512x512 px, Slice 50/164, Computed tomography 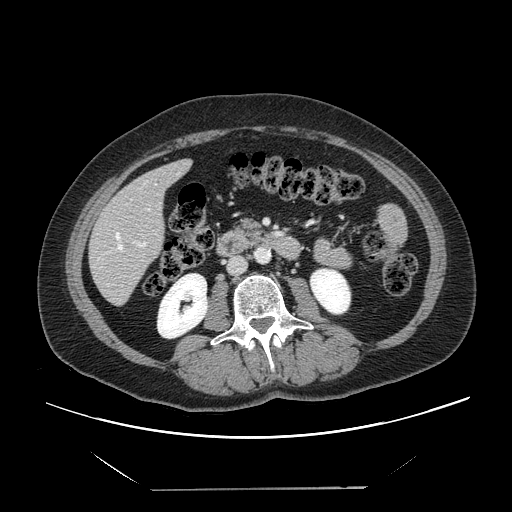
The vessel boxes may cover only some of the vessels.
Hepatic vessel: bounding box box(133, 241, 145, 247); box(147, 208, 150, 210); box(106, 251, 110, 252); box(114, 231, 123, 251).